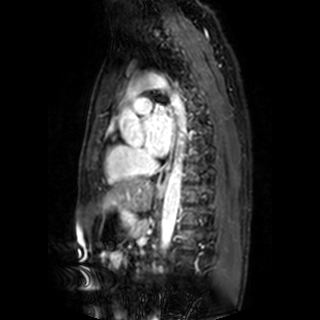

MR image.

Left atrium — 145, 106, 172, 157.